CT scan slice. 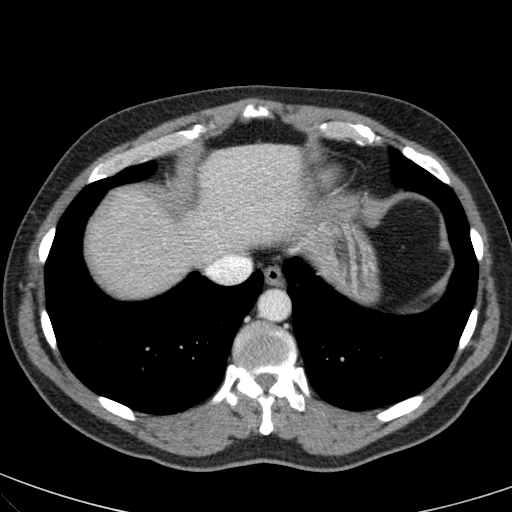
Annotated regions:
- liver: left=89, top=143, right=328, bottom=294